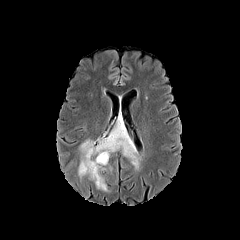
FLAIR MR.
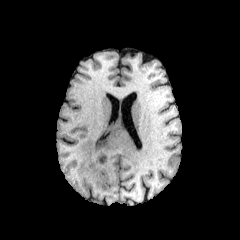
T1-weighted MRI.
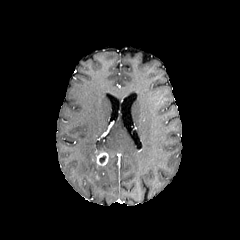
Same slice, post-contrast T1-weighted MR image.
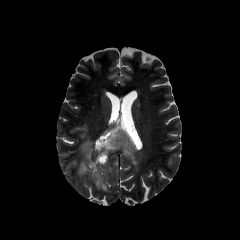
Same slice, T2-weighted MR.
Brain.
Edema: 78, 117, 140, 190.
Enhancing tumor: 96, 153, 108, 166.